CT. 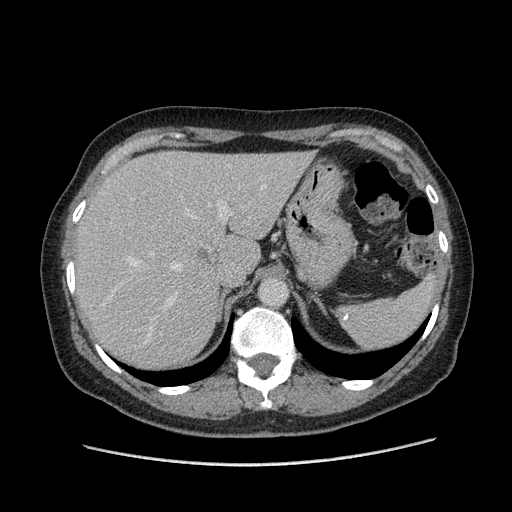 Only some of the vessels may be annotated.
10 hepatic vessel regions appear at l=149, t=252, r=153, b=255; l=165, t=294, r=175, b=307; l=126, t=257, r=140, b=266; l=185, t=207, r=195, b=217; l=129, t=223, r=130, b=224; l=218, t=201, r=231, b=222; l=114, t=288, r=116, b=289; l=119, t=278, r=129, b=286; l=208, t=205, r=211, b=206; l=171, t=262, r=181, b=270.